Field of view 310 mm wide, 2.50 mm slice spacing. CT scan slice.

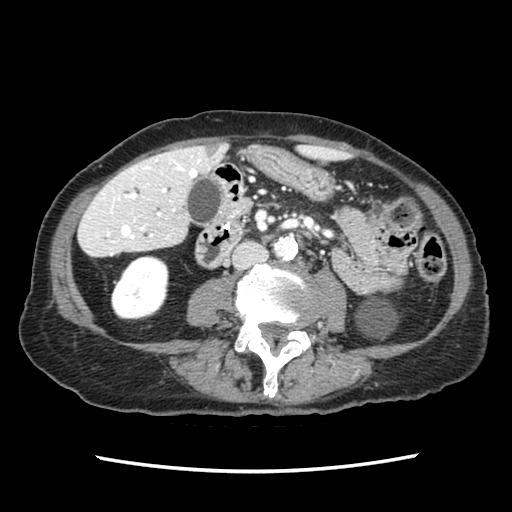
Findings:
* pancreas: 229, 198, 248, 216